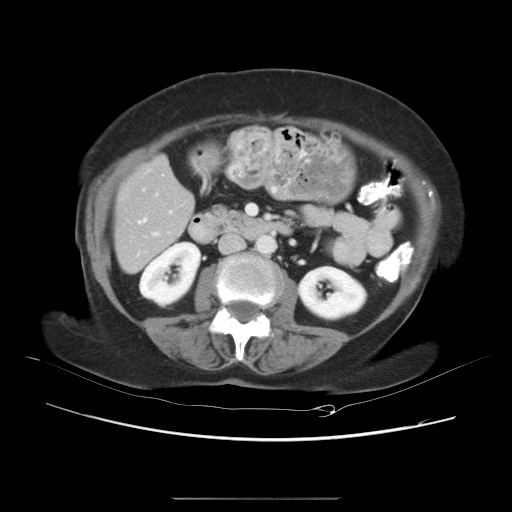
CT slice | Liver
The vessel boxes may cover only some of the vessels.
<segmentation>
  <hepatic_vessel>x1=152, y1=232, x2=159, y2=235; x1=138, y1=218, x2=145, y2=224; x1=167, y1=232, x2=169, y2=234; x1=143, y1=189, x2=144, y2=190; x1=168, y1=211, x2=171, y2=213; x1=155, y1=194, x2=157, y2=195; x1=137, y1=252, x2=139, y2=255</hepatic_vessel>
</segmentation>